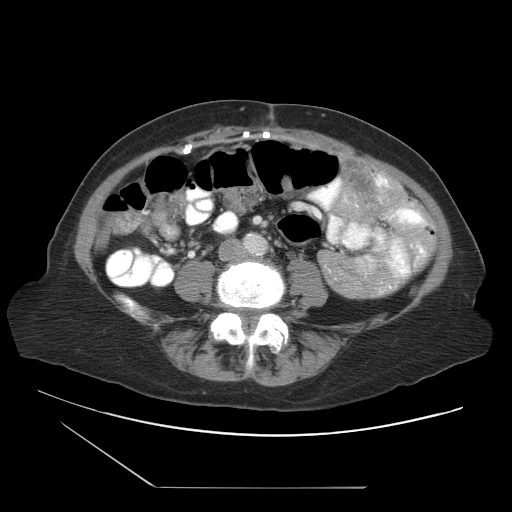

CT
Colon tumor = box(146, 194, 179, 226).